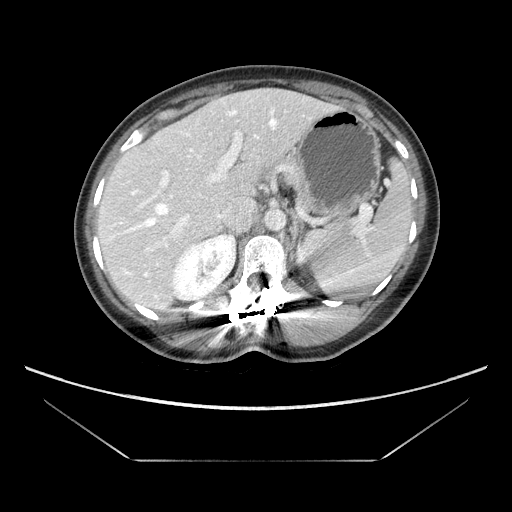

Liver; 512x512 px; Computed tomography

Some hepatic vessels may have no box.
{
  "hepatic_vessel": [
    "[162, 172, 168, 184]",
    "[206, 131, 241, 184]",
    "[145, 237, 167, 252]",
    "[140, 196, 154, 206]",
    "[171, 214, 189, 236]",
    "[215, 210, 228, 218]",
    "[149, 219, 153, 223]",
    "[157, 205, 166, 213]"
  ]
}